FLAIR magnetic resonance.
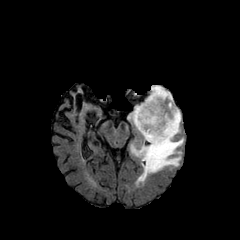
T1-weighted MRI.
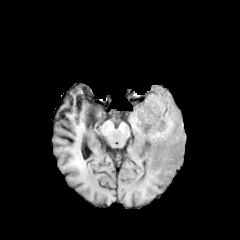
Post-contrast T1-weighted MR image.
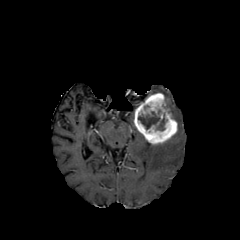
T2-weighted magnetic resonance.
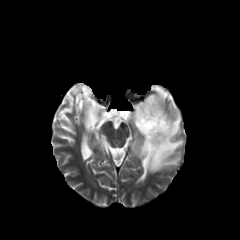
Head
2 edema regions are located at rect(127, 112, 133, 123); rect(130, 85, 184, 185). The non-enhancing tumor core is bounded by rect(138, 115, 159, 129). The enhancing tumor appears at rect(134, 92, 178, 146).